Image size 240x240; Brain
FLAIR MRI.
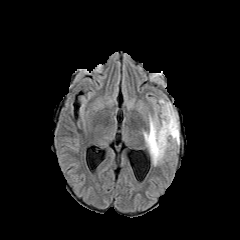
T1-weighted magnetic resonance.
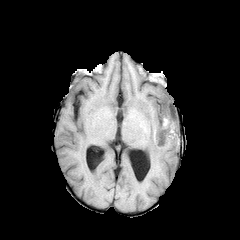
Post-contrast T1-weighted magnetic resonance.
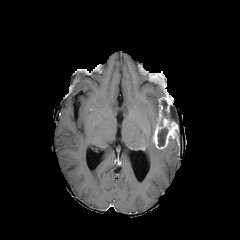
T2-weighted MR image.
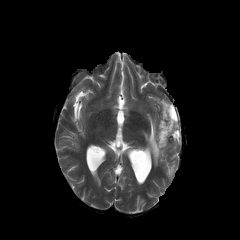
2 non-enhancing tumor core regions are located at [x1=158, y1=99, x2=177, y2=125], [x1=157, y1=128, x2=167, y2=148]. The edema is located at [x1=143, y1=104, x2=179, y2=166]. 2 enhancing tumor regions appear at [x1=163, y1=97, x2=171, y2=112], [x1=152, y1=114, x2=177, y2=148].